Slice 268 of 466 | Abdomen | Image size 512x512 | CT scan slice

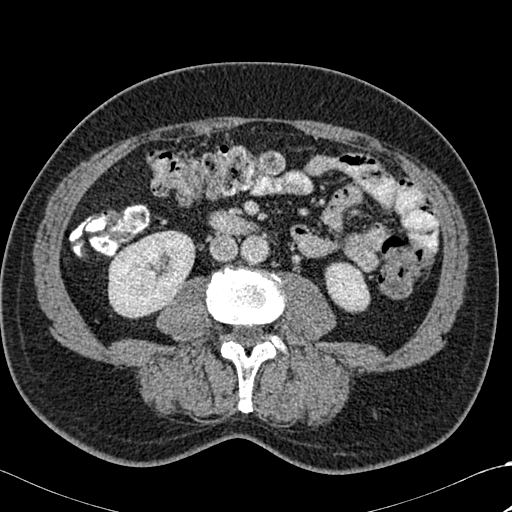 Kidney — left=109, top=231, right=194, bottom=316; left=326, top=263, right=368, bottom=310.
Bone — left=220, top=335, right=284, bottom=412; left=206, top=267, right=285, bottom=331.